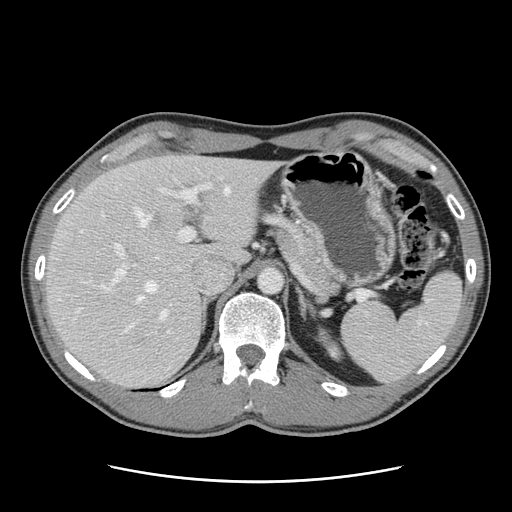

CT image | Liver
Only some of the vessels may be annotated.
- liver tumor: [x1=152, y1=215, x2=159, y2=227]
- hepatic vessel (principal 15 of 16): [x1=145, y1=280, x2=156, y2=292], [x1=76, y1=308, x2=79, y2=311], [x1=160, y1=310, x2=166, y2=318], [x1=224, y1=187, x2=229, y2=193], [x1=135, y1=209, x2=150, y2=225], [x1=125, y1=325, x2=132, y2=329], [x1=179, y1=228, x2=193, y2=240], [x1=135, y1=296, x2=141, y2=302], [x1=173, y1=183, x2=210, y2=201], [x1=159, y1=188, x2=169, y2=192], [x1=102, y1=214, x2=103, y2=216], [x1=114, y1=243, x2=123, y2=255], [x1=167, y1=330, x2=169, y2=332], [x1=99, y1=268, x2=124, y2=291], [x1=133, y1=263, x2=135, y2=265]